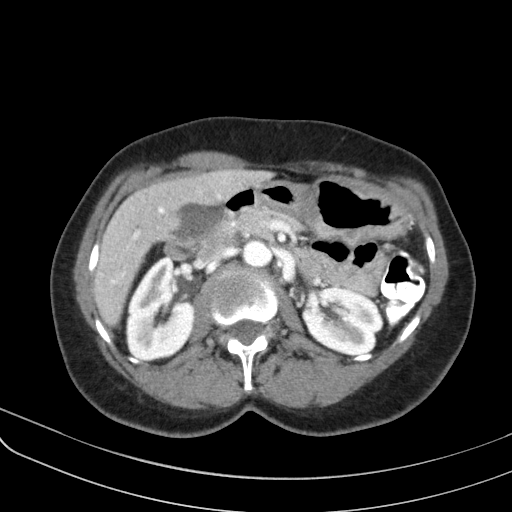 CT slice

{
  "pancreas": [
    "<box>219,207,304,244</box>"
  ]
}